FLAIR magnetic resonance.
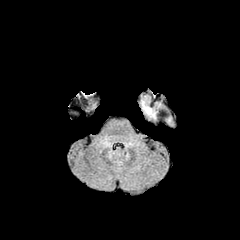
T1-weighted magnetic resonance.
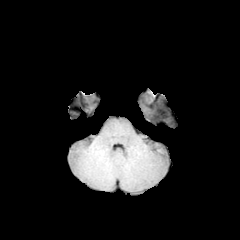
Post-contrast T1-weighted MR.
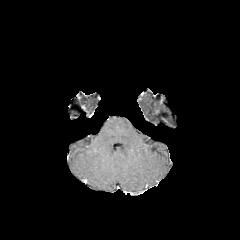
T2-weighted MR image.
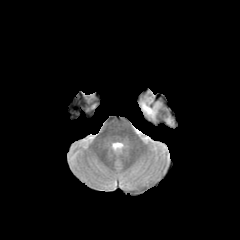
Brain
<segmentation>
  <edema>(141,98,157,118)</edema>
</segmentation>